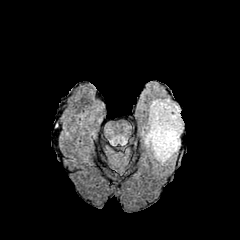
FLAIR MR.
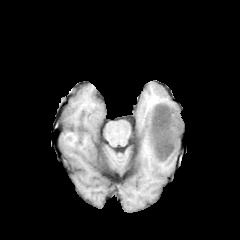
T1-weighted MR image.
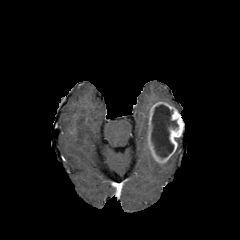
Same slice, post-contrast T1-weighted MRI.
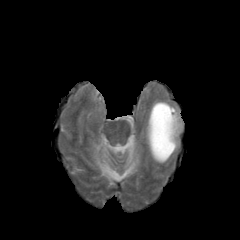
T2-weighted MR image of the same slice.
Head
Enhancing tumor: bounding box region(146, 101, 184, 163).
Edema: bounding box region(142, 125, 153, 159); region(147, 98, 179, 113).
Non-enhancing tumor core: bounding box region(152, 105, 175, 157).